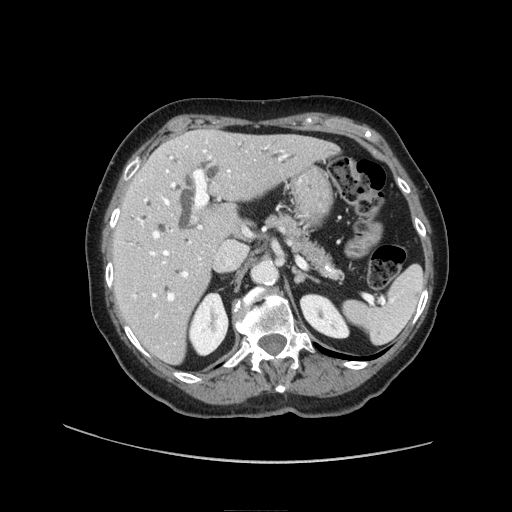
CT slice. pancreas:
  - [271, 213, 340, 278]